Slice index 77. Image width 451 mm. CT slice.

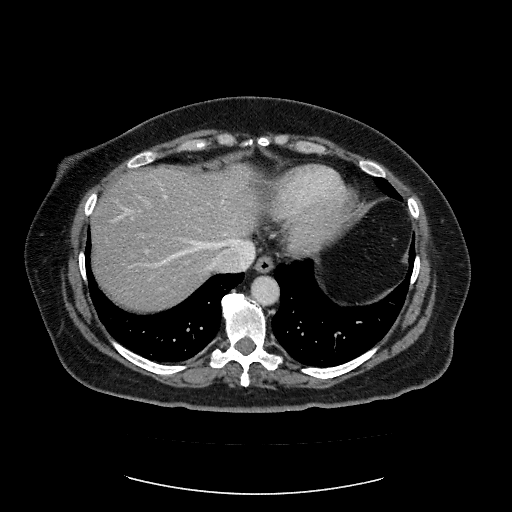

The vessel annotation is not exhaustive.
Hepatic vessel = l=208, t=264, r=213, b=269; l=232, t=239, r=236, b=240; l=163, t=195, r=167, b=198; l=145, t=201, r=148, b=203; l=113, t=207, r=131, b=221; l=132, t=216, r=133, b=218; l=145, t=250, r=148, b=252; l=148, t=241, r=231, b=265.